CT scan slice; 512x512; Slice 181/193; Liver

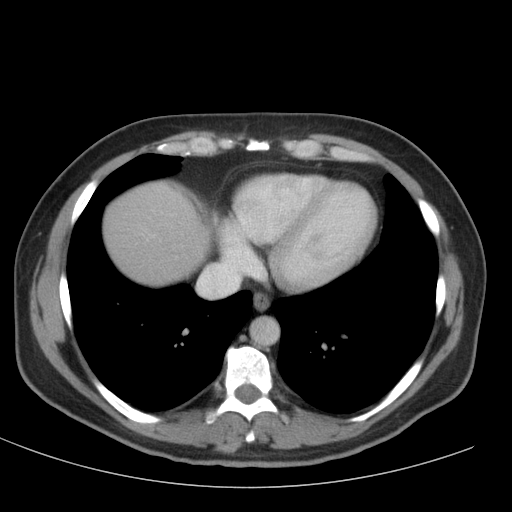
Annotated regions:
- liver: 105:182:208:282